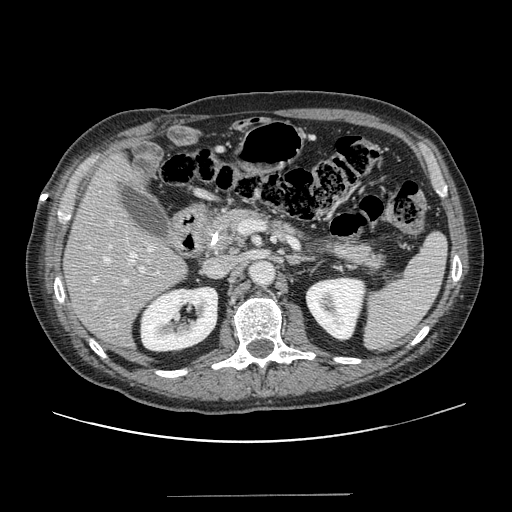
Computed tomography. 512x512.
The pancreas is bounded by [198,206,389,281].